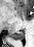
MRI slice | Hippocampus

The posterior hippocampus appears at 11, 30, 24, 39.